512x512. CT.

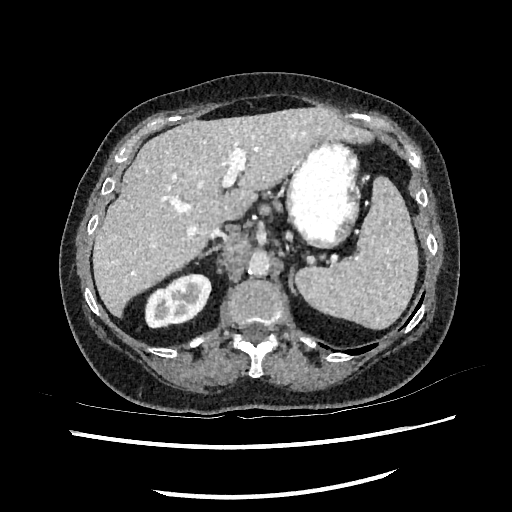
Kidney at (left=146, top=275, right=210, bottom=327).
Liver at (left=92, top=107, right=372, bottom=317).